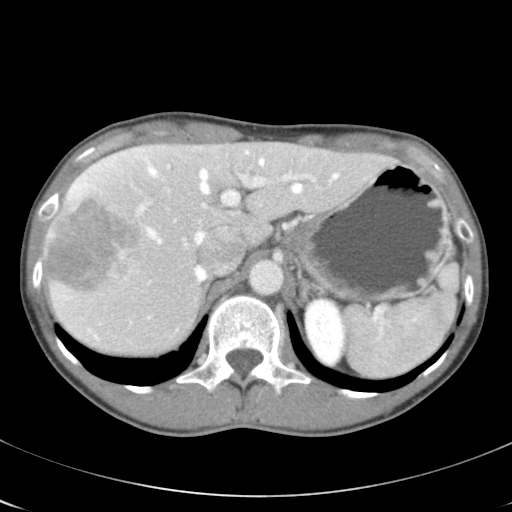

CT
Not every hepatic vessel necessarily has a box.
The liver tumor is at [44,195,146,294]. The top 15 hepatic vessel regions (of 17) appear at [148,228,161,242], [201,170,208,191], [203,204,206,207], [149,166,156,175], [240,175,248,183], [196,270,202,279], [246,151,248,153], [89,329,91,331], [139,206,144,211], [196,232,204,242], [222,191,239,205], [293,185,301,192], [259,159,264,163], [252,177,264,184], [332,174,337,178].